Slice 74/155, Head
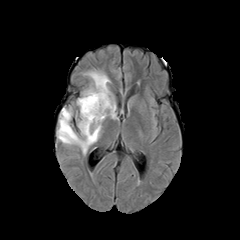
FLAIR magnetic resonance.
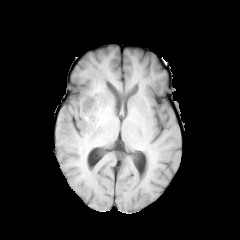
T1-weighted MR image.
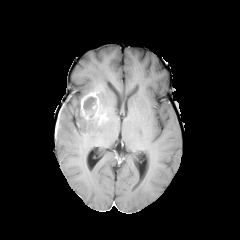
Same slice, post-contrast T1-weighted magnetic resonance.
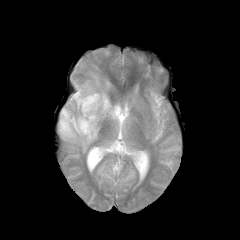
T2-weighted MR.
{
  "edema": [
    "box=[57, 68, 118, 155]"
  ],
  "non-enhancing_tumor_core": [
    "box=[77, 97, 102, 128]"
  ],
  "enhancing_tumor": [
    "box=[80, 91, 105, 119]"
  ]
}